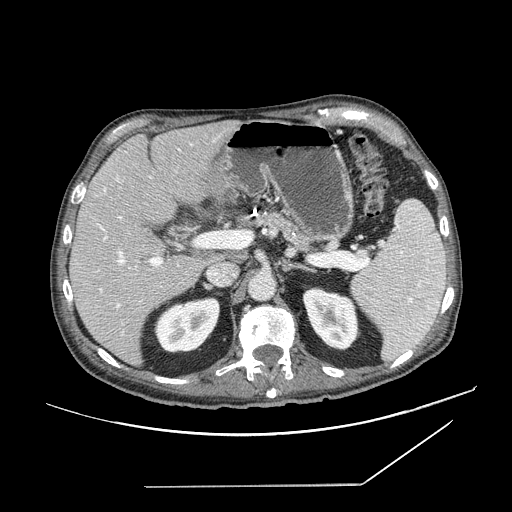

CT scan slice; Image size 512x512
pancreas: [255, 213, 311, 249]